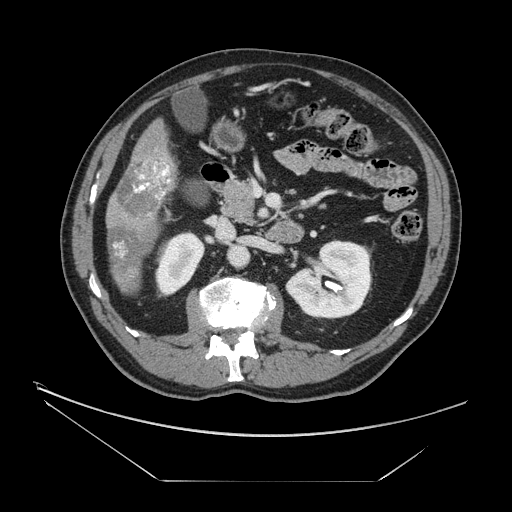 Abdomen; Computed tomography

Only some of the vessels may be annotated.
liver tumor: {"x1": 117, "y1": 161, "x2": 173, "y2": 217}, {"x1": 109, "y1": 228, "x2": 146, "y2": 269}